Image width 240 mm.
FLAIR MRI.
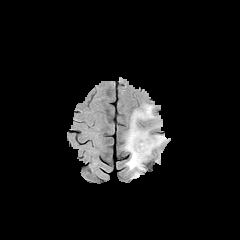
T1-weighted magnetic resonance.
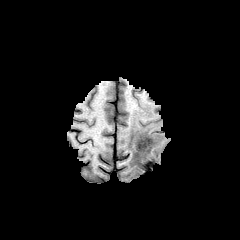
Post-contrast T1-weighted magnetic resonance.
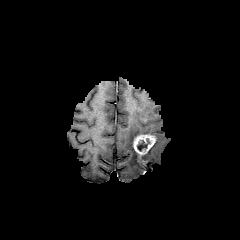
T2-weighted MR.
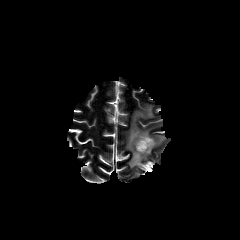
Edema: (124,105,164,170).
Non-enhancing tumor core: (137,140,148,150).
Enhancing tumor: (133,134,155,157).